Slice 31/120, Field of view 330 mm wide, 1.50 mm slice spacing, Computed tomography, Abdomen
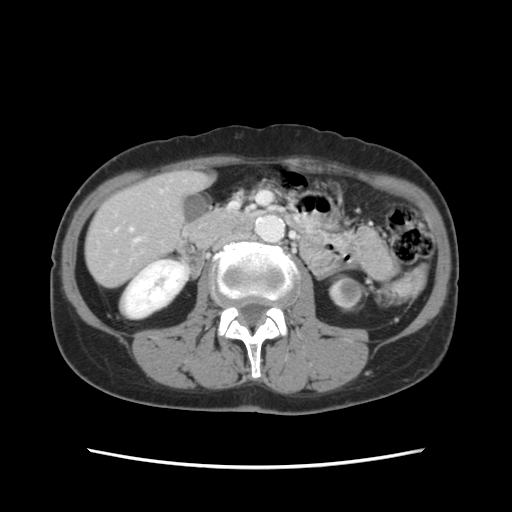
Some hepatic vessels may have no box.
Hepatic vessel — (left=130, top=228, right=132, bottom=230), (left=135, top=239, right=138, bottom=241).